Slice 142/722; Computed tomography; Pelvis

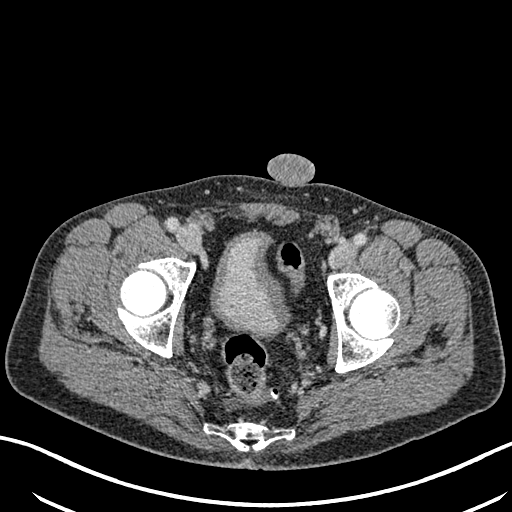
urinary bladder: (left=216, top=235, right=279, bottom=334)